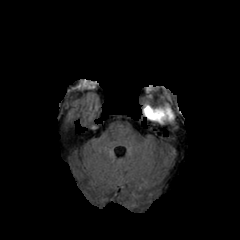
FLAIR MRI.
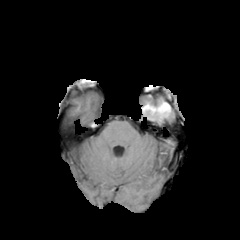
Same slice, T1-weighted MRI.
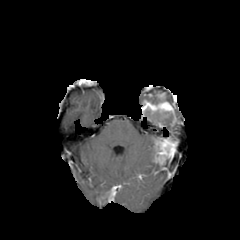
Same slice, post-contrast T1-weighted MR image.
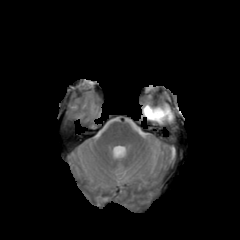
T2-weighted magnetic resonance.
2 non-enhancing tumor core regions are bounded by [142, 111, 172, 118], [160, 139, 174, 154]. 2 enhancing tumor regions are located at [142, 103, 173, 114], [164, 143, 173, 154]. The edema is bounded by [147, 114, 173, 123].